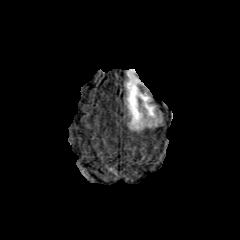
FLAIR MR image.
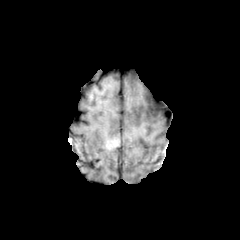
Same slice, T1-weighted MR.
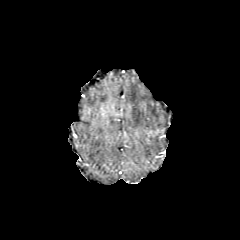
Post-contrast T1-weighted MRI.
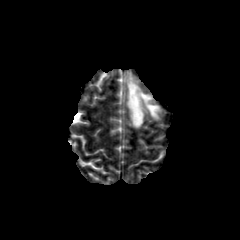
T2-weighted MR image.
Head
The edema lies within bbox=[125, 70, 157, 129].